CT | Field of view 477x477 mm | Slice 70 of 97 | 512x512

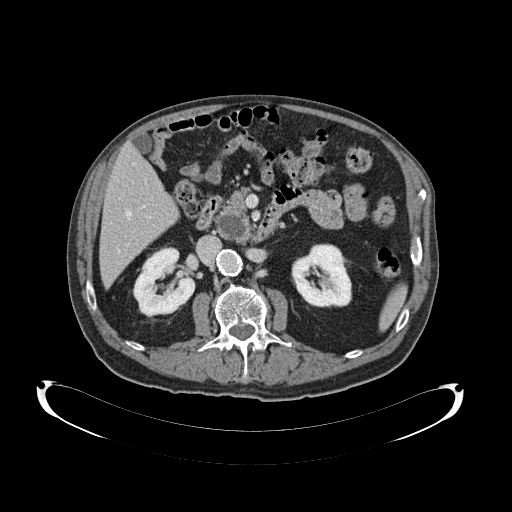
Pancreas at 213,185,252,244.
Pancreatic tumor at 218,213,245,238.